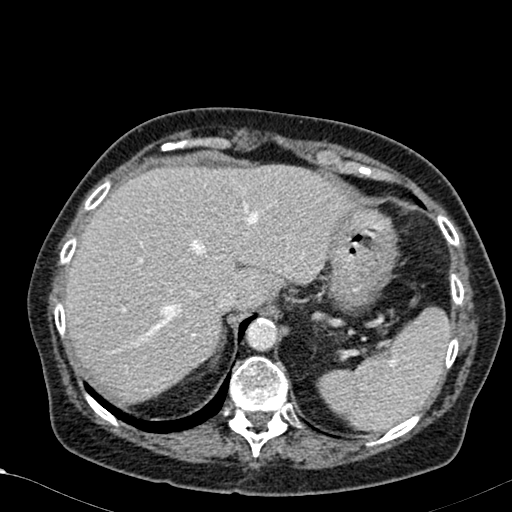

Image size 512x512; Abdomen; CT image
liver:
  - 66,165,349,401